Slice 60/98 | CT image 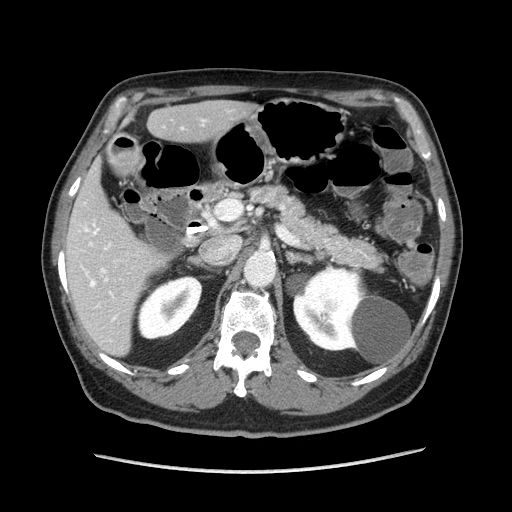 pancreas: [248,185,381,270]